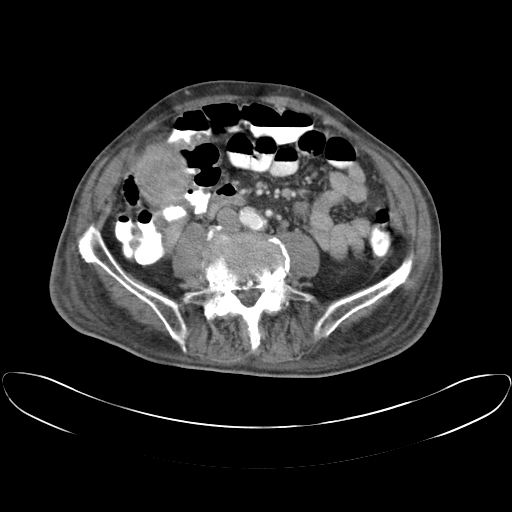

Abdomen, CT scan slice
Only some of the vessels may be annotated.
<segmentation>
  <liver_tumor>(left=142, top=149, right=183, bottom=195)</liver_tumor>
</segmentation>